CT; Field of view 335 mm wide, 1.00 mm slice spacing; Chest; Slice 541 of 565
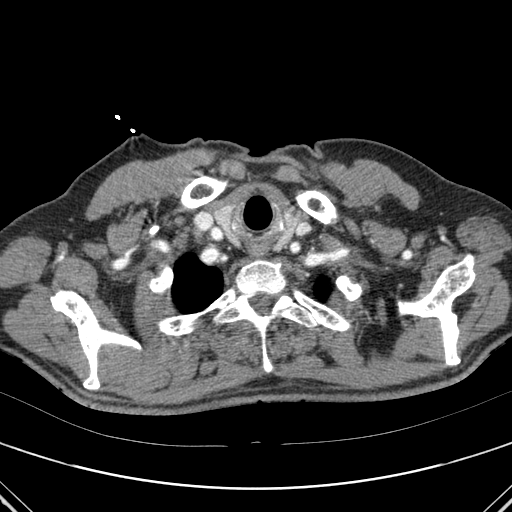
{"bone": ["[149,265,172,293]", "[149,225,158,235]", "[50,290,141,389]", "[181,176,226,208]", "[398,255,475,365]", "[403,251,411,258]", "[296,190,336,223]", "[336,275,361,300]", "[158,260,350,371]"], "lung": ["[172,253,222,313]", "[314,276,330,301]"]}